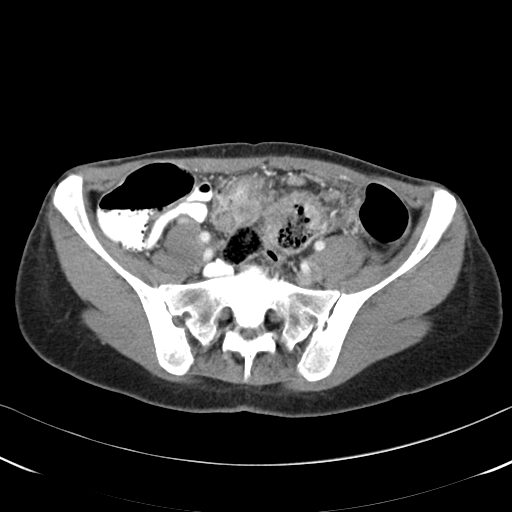
CT scan slice
Segmented structures:
- colon tumor: (x1=214, y1=178, x2=260, y2=230), (x1=264, y1=191, x2=325, y2=241)